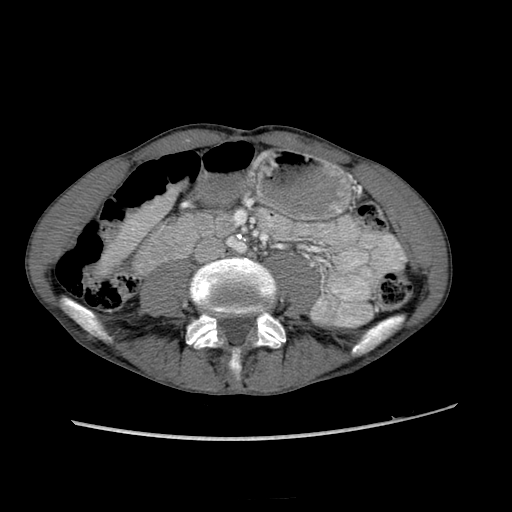
Liver. CT slice.
Liver — <box>107,192,172,264</box>.